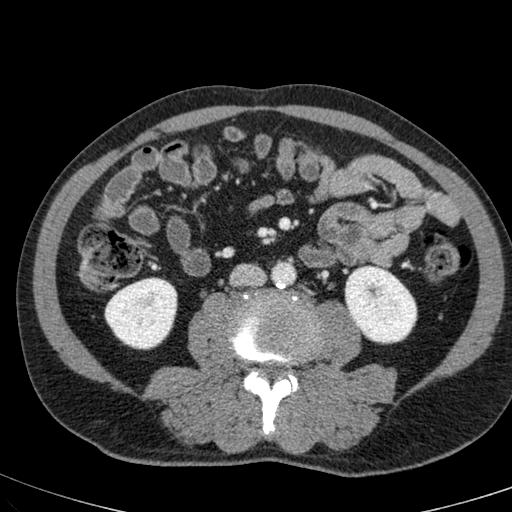

512x512, CT, Abdomen
Segmented structures:
* kidney: <box>106,279,175,347</box>, <box>346,267,415,341</box>